Head | Field of view 240 mm wide, 1.00 mm slice spacing
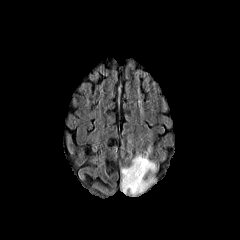
FLAIR magnetic resonance.
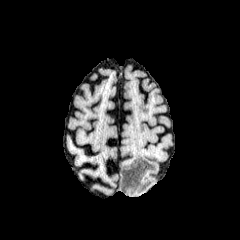
T1-weighted MRI of the same slice.
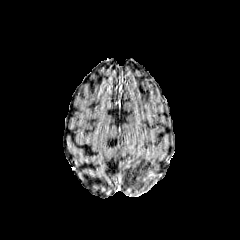
Post-contrast T1-weighted magnetic resonance.
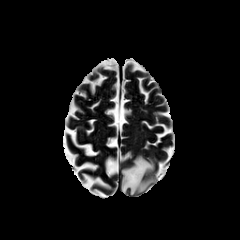
T2-weighted MR.
Findings:
• edema: (left=120, top=154, right=157, bottom=196)